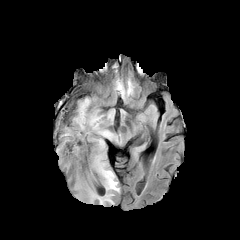
FLAIR MR image.
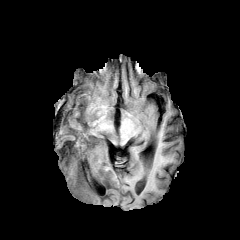
T1-weighted MRI of the same slice.
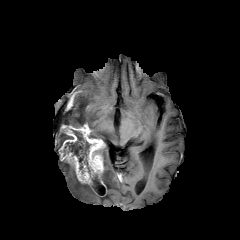
Post-contrast T1-weighted MRI of the same slice.
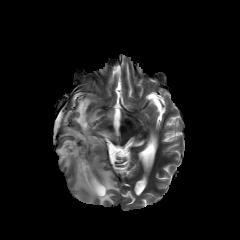
T2-weighted MRI.
Head
Segmented structures:
* enhancing tumor: left=64, top=124, right=105, bottom=177; left=77, top=169, right=91, bottom=183
* edema: left=74, top=154, right=119, bottom=205; left=60, top=129, right=67, bottom=145; left=71, top=97, right=121, bottom=143
* non-enhancing tumor core: left=92, top=169, right=104, bottom=185; left=94, top=145, right=106, bottom=157; left=62, top=129, right=91, bottom=176